CT image. Slice index 90. 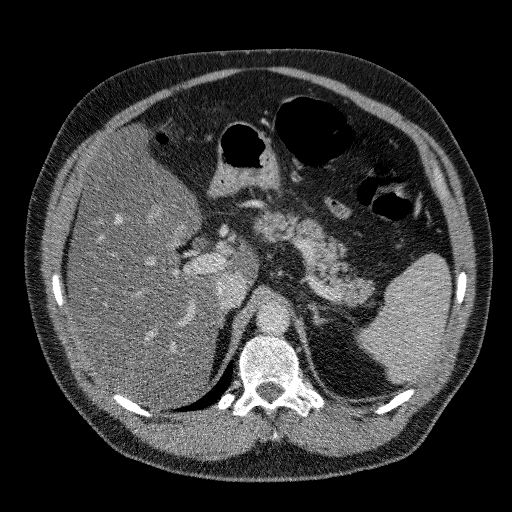
Liver — (67,126,257,407).